CT image
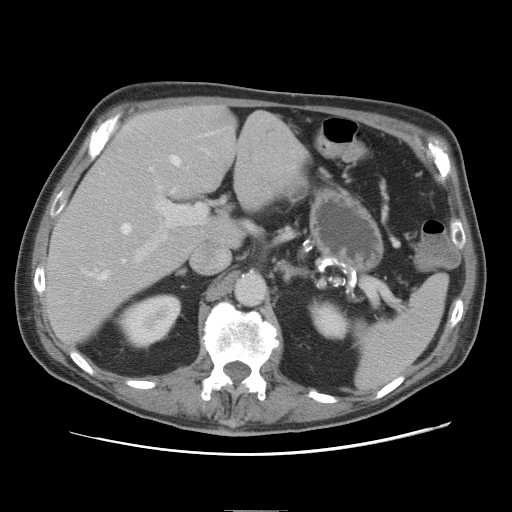

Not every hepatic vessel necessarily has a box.
Hepatic vessel = box(195, 204, 208, 215); box(180, 223, 182, 224); box(136, 244, 151, 261); box(123, 260, 125, 262); box(158, 186, 161, 189); box(150, 168, 153, 171); box(162, 234, 166, 240); box(84, 270, 107, 284); box(167, 218, 171, 225); box(171, 156, 180, 165); box(122, 224, 131, 233); box(172, 189, 175, 193); box(203, 149, 207, 152); box(157, 201, 190, 214); box(208, 133, 212, 135).